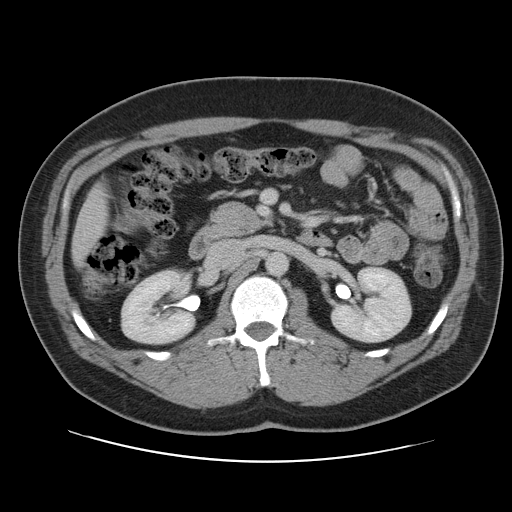

CT slice; Liver

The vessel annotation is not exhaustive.
8 hepatic vessel regions appear at <box>74,249,80,258</box>, <box>75,234,77,235</box>, <box>81,214,82,215</box>, <box>73,242,75,244</box>, <box>89,189,102,198</box>, <box>85,200,89,205</box>, <box>81,247,82,248</box>, <box>99,213,104,214</box>.